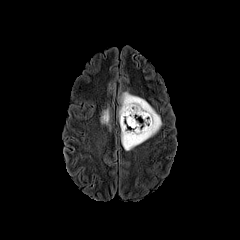
FLAIR MR.
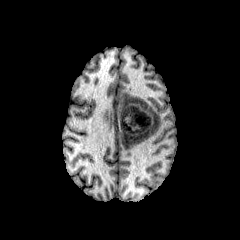
T1-weighted MR.
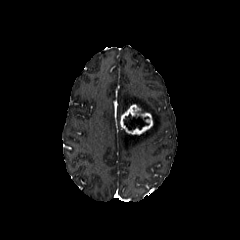
Same slice, post-contrast T1-weighted magnetic resonance.
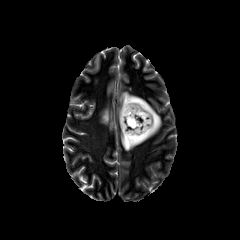
T2-weighted MR.
240x240.
Edema: (left=101, top=107, right=109, bottom=125), (left=118, top=92, right=162, bottom=150).
Non-enhancing tumor core: (left=123, top=113, right=148, bottom=130).
Enhancing tumor: (left=120, top=104, right=153, bottom=135).